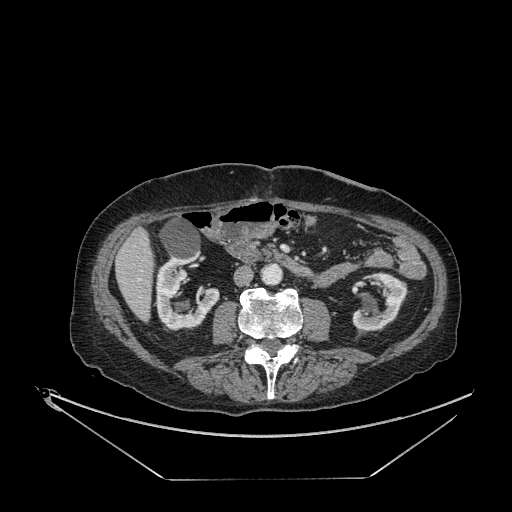 Computed tomography. Abdomen. 512x512 px. kidney: [353,273,406,330], [156,257,218,329], [352,281,364,292] | liver: [116,227,152,321]